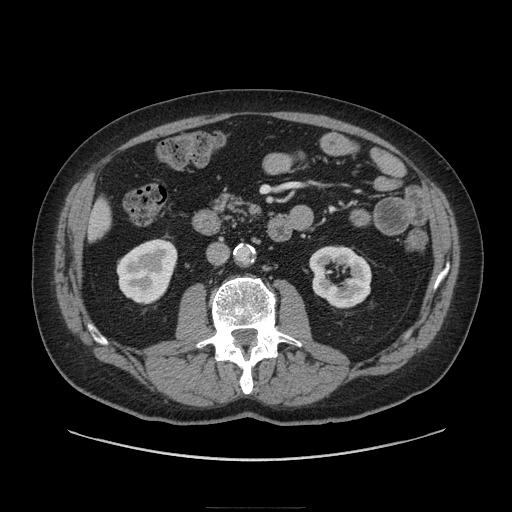

CT slice | Image size 512x512
The pancreas lies within region(213, 193, 263, 225).